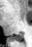

Hippocampus, MRI

The posterior hippocampus is bounded by 10:34:22:40.